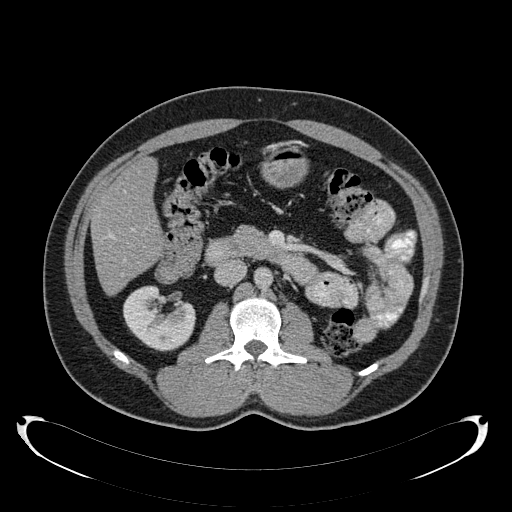
CT image
<segmentation>
  <liver>(90,159,162,293)</liver>
  <kidney>(123,286,194,350)</kidney>
</segmentation>